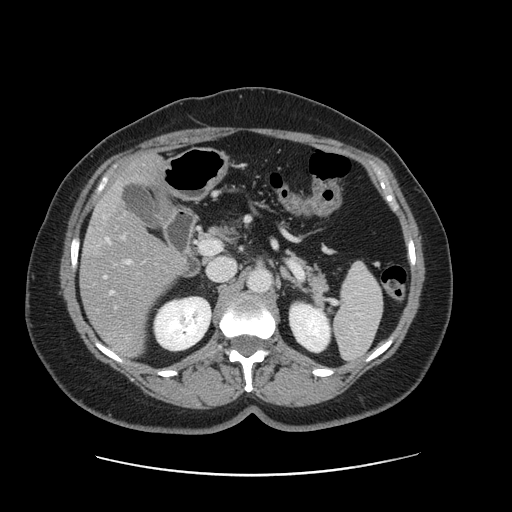 Liver, CT, 512x512 px

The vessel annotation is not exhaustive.
<segmentation>
  <hepatic_vessel><box>105,276,106,277</box>, <box>106,238,110,243</box>, <box>122,235,125,238</box>, <box>110,290,113,293</box>, <box>125,260,130,263</box></hepatic_vessel>
</segmentation>